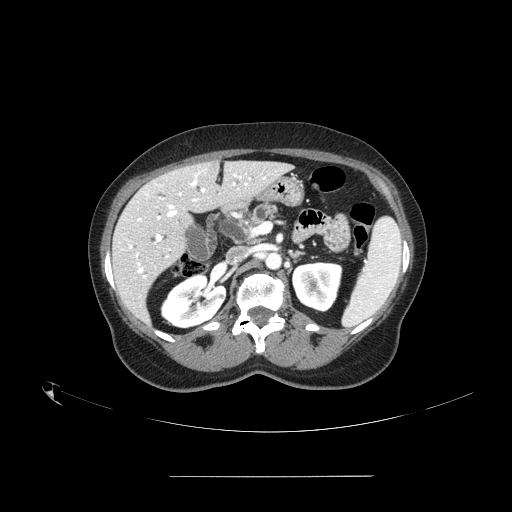

Image size 512x512, Computed tomography

<segmentation>
  <pancreas>x1=251 y1=203 x2=280 y2=227</pancreas>
</segmentation>